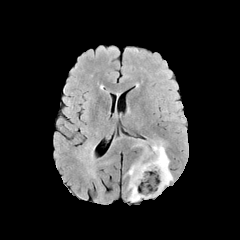
FLAIR MRI.
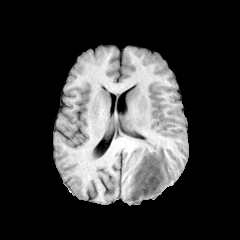
T1-weighted MR.
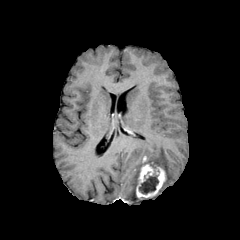
Post-contrast T1-weighted MR image.
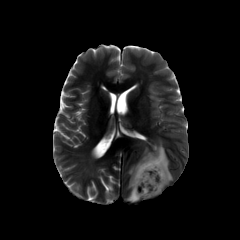
T2-weighted magnetic resonance.
<segmentation>
  <non-enhancing_tumor_core>[139,177,158,193]</non-enhancing_tumor_core>
  <enhancing_tumor>[136,155,166,198]</enhancing_tumor>
  <edema>[145,142,173,196], [127,160,141,202]</edema>
</segmentation>